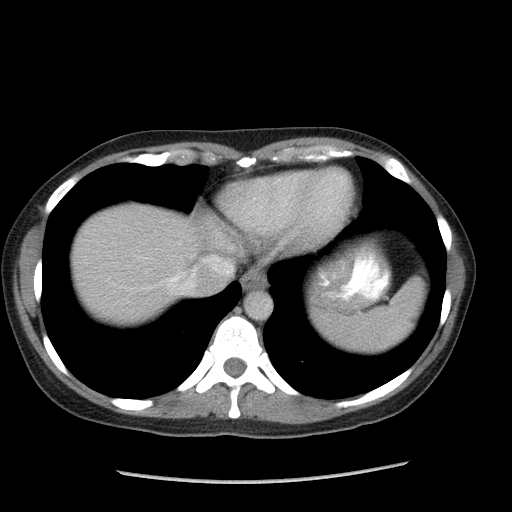

CT scan slice
<segmentation>
  <spleen>(x1=310, y1=277, x2=425, y2=352)</spleen>
</segmentation>